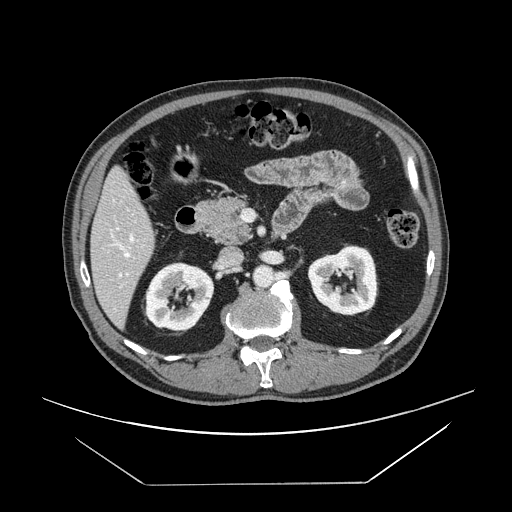 Abdomen | 512x512 | Computed tomography
Pancreas: bounding box x1=196, y1=196, x2=253, y2=246.